Head
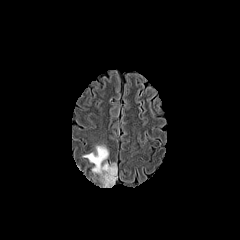
FLAIR MRI.
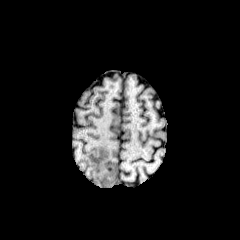
Same slice, T1-weighted MR.
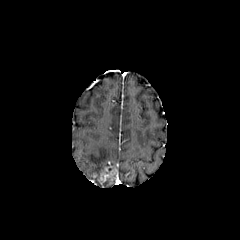
Post-contrast T1-weighted magnetic resonance of the same slice.
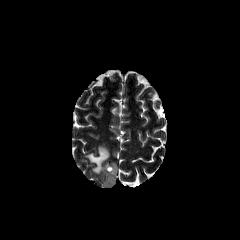
Same slice, T2-weighted MR image.
The non-enhancing tumor core lies within bbox(93, 169, 115, 187). The edema is located at bbox(83, 145, 109, 174). The enhancing tumor is at bbox(100, 164, 117, 181).